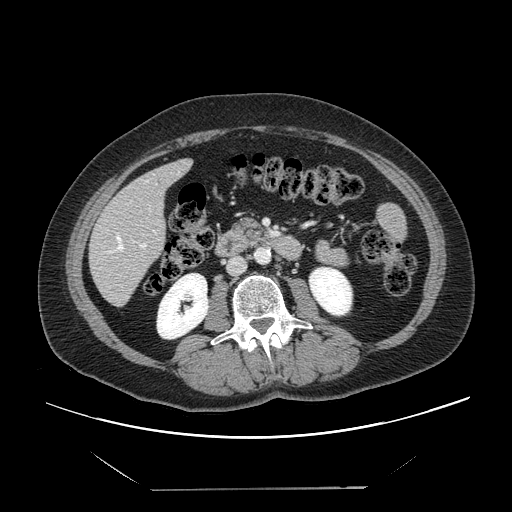
CT image; Liver
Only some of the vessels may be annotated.
<segmentation>
  <hepatic_vessel>154:231:155:232, 149:208:150:210, 105:233:123:253, 138:243:146:248</hepatic_vessel>
</segmentation>